CT image | Field of view 410x410 mm | Abdomen
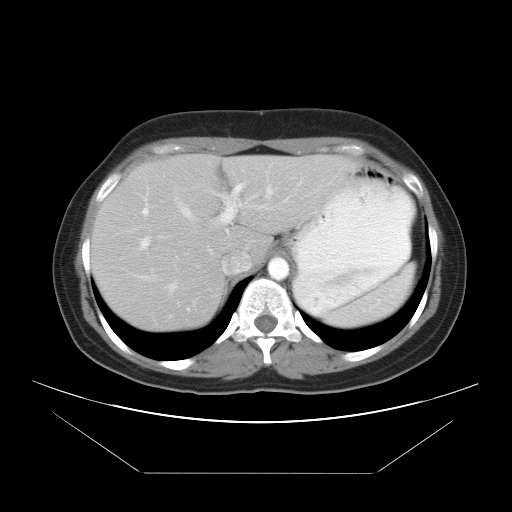 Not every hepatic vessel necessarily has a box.
hepatic_vessel:
  - (235,185,241,192)
  - (183,209,189,215)
  - (140,237,149,249)
  - (141,205,148,215)
  - (266,186,272,196)
  - (221,203,234,222)
  - (140,276,147,278)
  - (262,206,264,207)
  - (167,282,177,292)